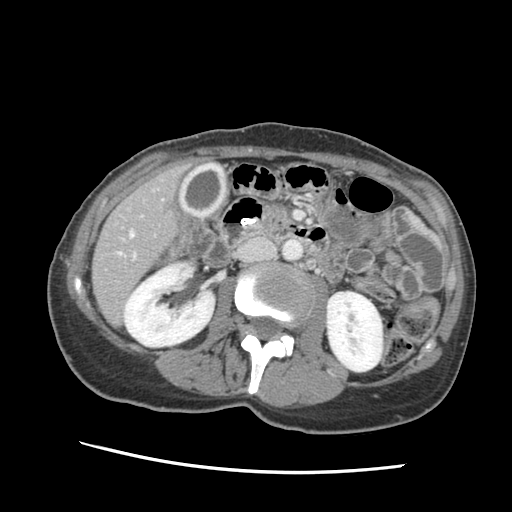 CT scan slice

The pancreas is bounded by (268, 206, 287, 226).